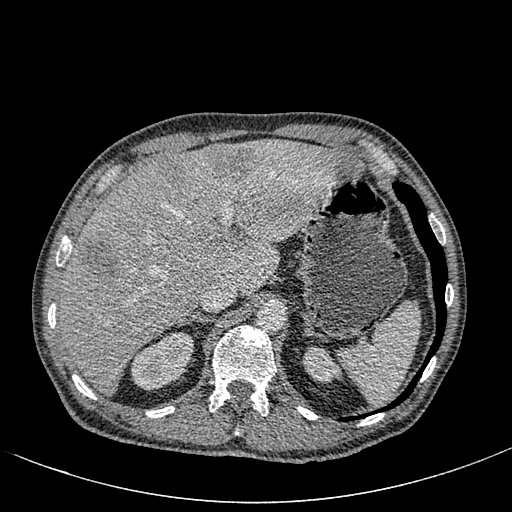 CT image. Kidney: bounding box (131, 332, 193, 389), (303, 347, 341, 382).
Focal liver lesion: bounding box (213, 233, 239, 253), (81, 230, 120, 281), (159, 154, 182, 183), (208, 144, 253, 179).
Liver: bounding box (58, 140, 362, 396).